CT slice | Liver 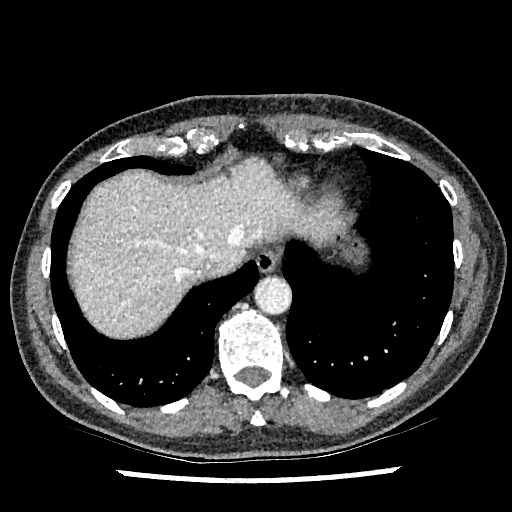 Liver: left=69, top=159, right=344, bottom=338.